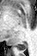 MR. Hippocampus.

Posterior hippocampus: 17 44 27 49.